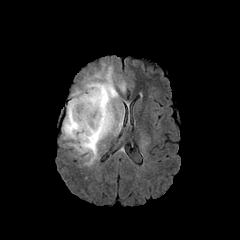
FLAIR magnetic resonance.
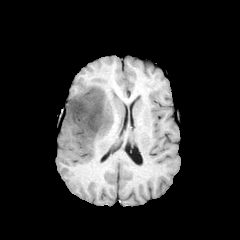
T1-weighted MR.
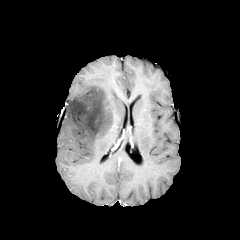
Post-contrast T1-weighted magnetic resonance.
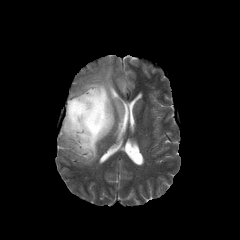
T2-weighted MR.
non-enhancing tumor core: (left=68, top=88, right=111, bottom=142) | edema: (left=62, top=66, right=124, bottom=163)